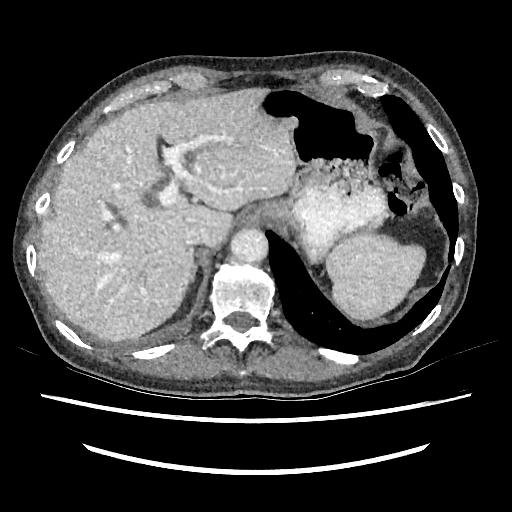 CT scan slice, Abdomen
Liver: bounding box left=37, top=89, right=294, bottom=341.